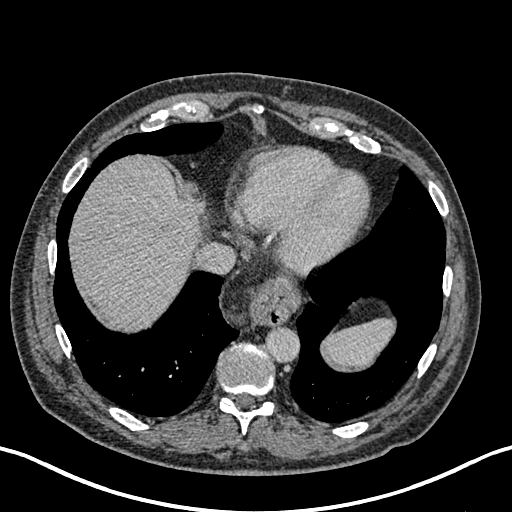
Computed tomography; Image size 512x512
<segmentation>
  <hepatic_lesion>x1=185, y1=202, x2=205, y2=217</hepatic_lesion>
  <liver>x1=70, y1=154, x2=201, y2=328</liver>
</segmentation>